240x240. Head. Slice index 67.
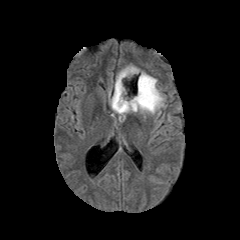
FLAIR MR image.
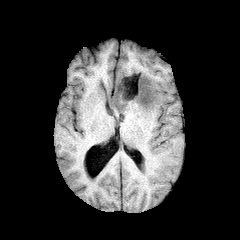
T1-weighted MR image.
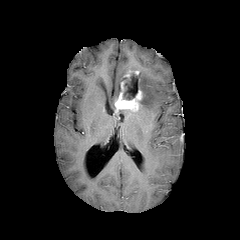
Post-contrast T1-weighted MRI of the same slice.
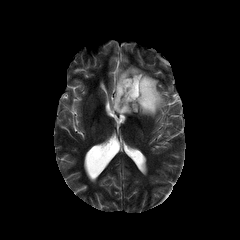
T2-weighted MR image.
{"edema": ["region(108, 66, 166, 119)", "region(116, 110, 132, 121)"], "enhancing_tumor": ["region(114, 82, 143, 111)"], "non-enhancing_tumor_core": ["region(114, 82, 120, 100)", "region(124, 71, 152, 107)"]}